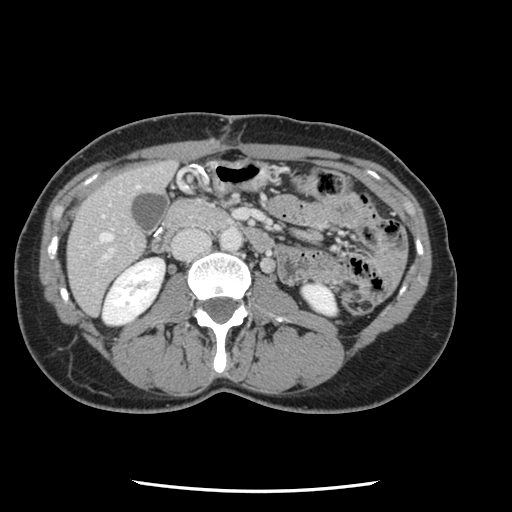 CT image, Abdomen
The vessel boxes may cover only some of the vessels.
Hepatic vessel — 100, 233, 111, 240; 135, 185, 138, 187; 103, 248, 112, 258.